Computed tomography. Abdomen. Slice 50 of 77.
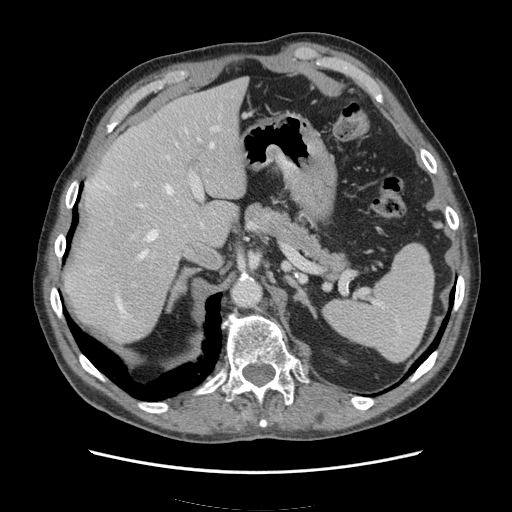
Segmented structures:
- spleen: box(323, 244, 433, 361)